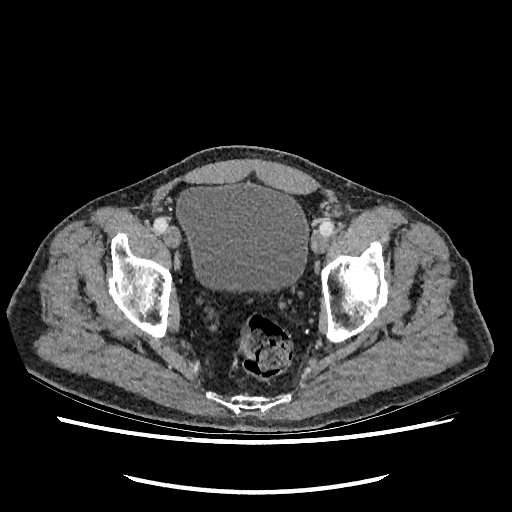

CT | Lower abdomen | Image size 512x512
urinary_bladder:
  - [176,181,308,291]